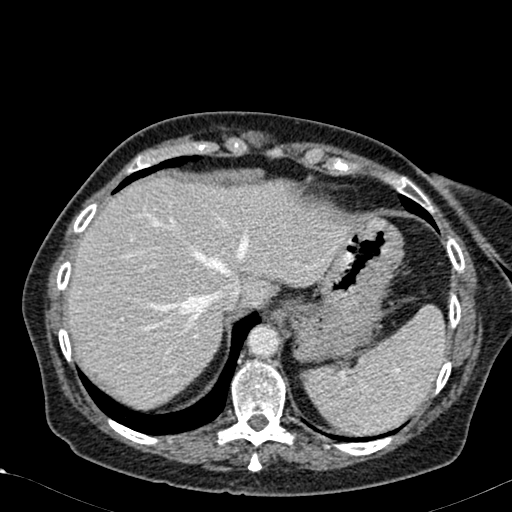 CT image

liver:
  - x1=68 y1=176 x2=349 y2=405